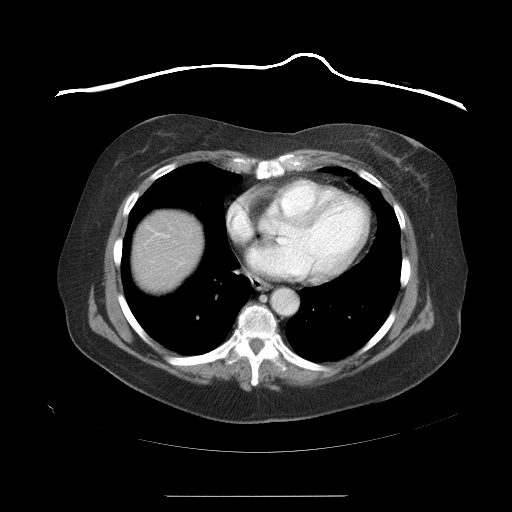
Computed tomography | Liver

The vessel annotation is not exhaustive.
Annotated regions:
• hepatic vessel: 153 233 164 236